Head; Slice index 50
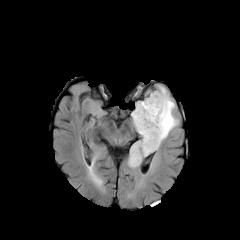
FLAIR MR.
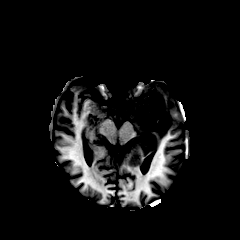
T1-weighted MR image.
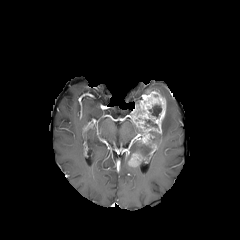
Post-contrast T1-weighted magnetic resonance of the same slice.
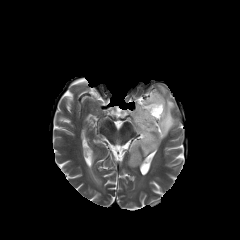
T2-weighted MRI of the same slice.
Findings:
- non-enhancing tumor core: {"x1": 145, "y1": 120, "x2": 157, "y2": 127}, {"x1": 149, "y1": 105, "x2": 161, "y2": 117}
- edema: {"x1": 129, "y1": 141, "x2": 152, "y2": 159}, {"x1": 152, "y1": 85, "x2": 178, "y2": 144}
- enhancing tumor: {"x1": 131, "y1": 91, "x2": 166, "y2": 144}